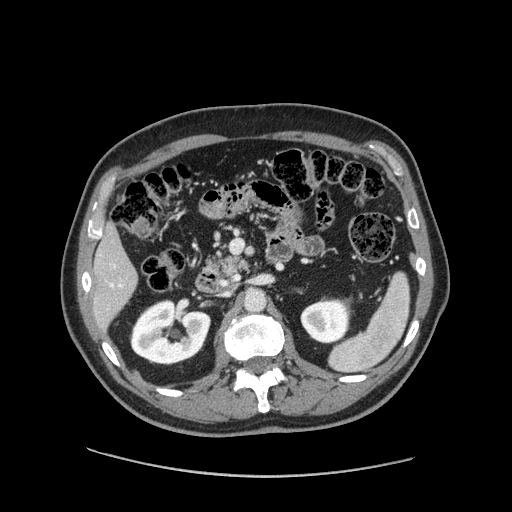 512x512 px, Computed tomography, Abdomen
Pancreas at l=207, t=255, r=249, b=277.